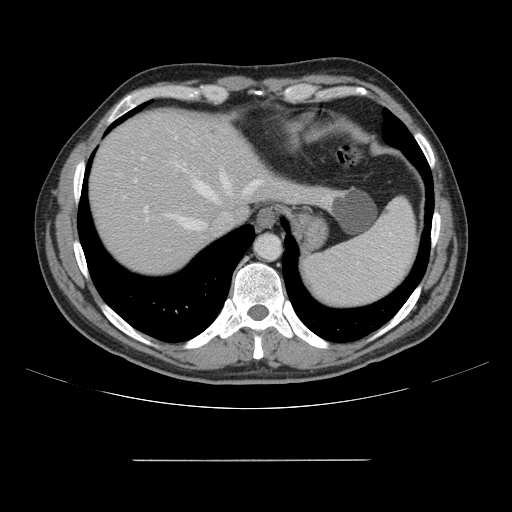

CT

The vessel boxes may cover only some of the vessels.
12 hepatic vessel regions are located at box=[244, 180, 262, 193]; box=[146, 217, 147, 220]; box=[175, 163, 178, 165]; box=[134, 179, 136, 181]; box=[134, 168, 136, 169]; box=[195, 181, 217, 201]; box=[165, 214, 193, 228]; box=[145, 208, 147, 212]; box=[195, 221, 206, 228]; box=[141, 158, 145, 158]; box=[221, 174, 230, 194]; box=[183, 164, 185, 168].